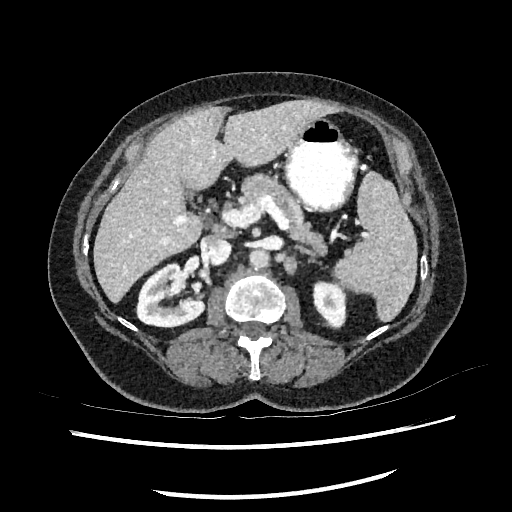
Computed tomography. Abdomen.
The focal liver lesion lies within (left=101, top=243, right=109, bottom=253). 2 kidney regions are located at (left=314, top=283, right=344, bottom=325), (left=137, top=264, right=203, bottom=326). The liver is located at (left=94, top=99, right=333, bottom=302).